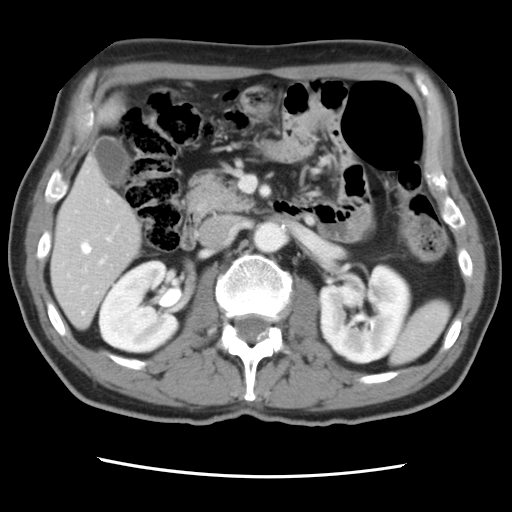
512x512 px; CT image
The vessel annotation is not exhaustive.
5 hepatic vessel regions appear at x1=107 y1=200 x2=108 y2=202, x1=107 y1=237 x2=110 y2=240, x1=82 y1=311 x2=84 y2=312, x1=82 y1=243 x2=90 y2=253, x1=100 y1=259 x2=103 y2=263.